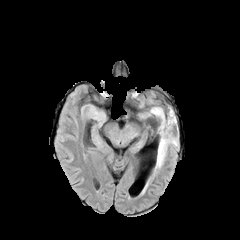
FLAIR MRI.
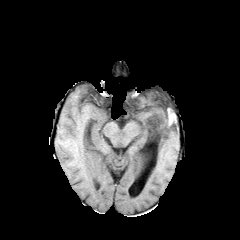
T1-weighted MR.
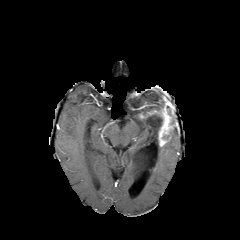
Post-contrast T1-weighted magnetic resonance.
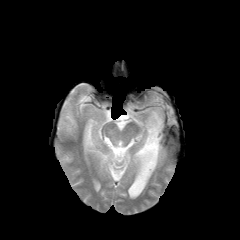
T2-weighted MR image.
240x240.
Annotated regions:
- non-enhancing tumor core: rect(159, 110, 177, 146)
- enhancing tumor: rect(159, 107, 171, 145)
- edema: rect(156, 131, 176, 166); rect(154, 113, 162, 141)